CT | Field of view 406x406 mm

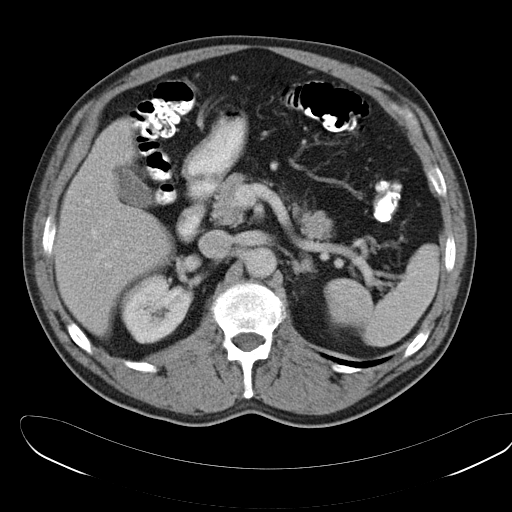 <segmentation>
  <spleen>box(327, 249, 436, 347)</spleen>
</segmentation>